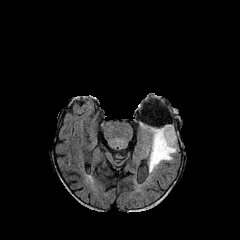
FLAIR magnetic resonance.
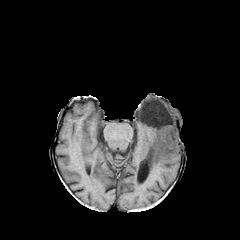
Same slice, T1-weighted MR.
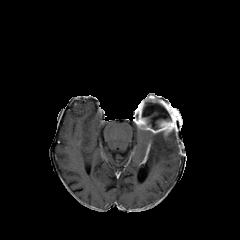
Same slice, post-contrast T1-weighted magnetic resonance.
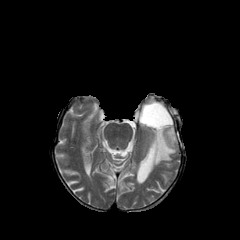
T2-weighted MR of the same slice.
Image size 240x240.
Enhancing tumor: bounding box box(135, 120, 174, 135).
Non-enhancing tumor core: bounding box box(134, 95, 181, 139).
Edema: bounding box box(142, 131, 178, 173).